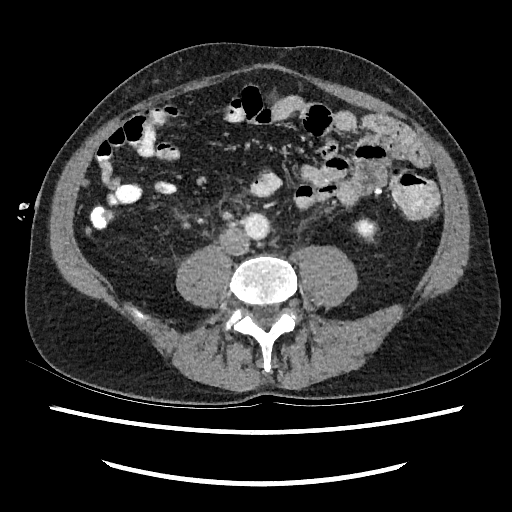 CT slice

kidney: 358,222,372,234